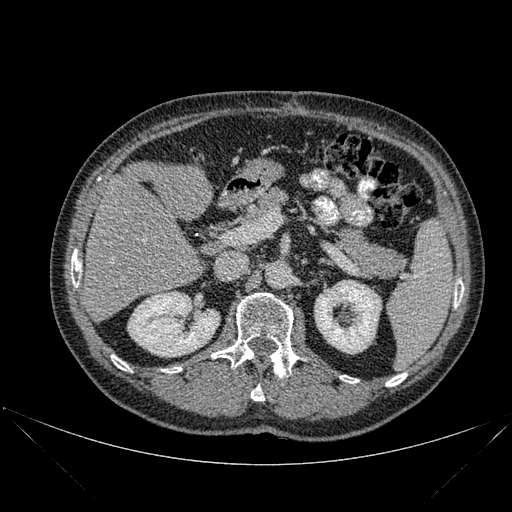
512x512; CT scan slice

Kidney = box(128, 292, 219, 356); box(314, 280, 381, 353).
Liver = box(84, 161, 213, 320).
Bone = box(386, 373, 407, 386); box(339, 375, 358, 383); box(211, 293, 299, 377); box(71, 249, 80, 287); box(111, 355, 131, 371); box(454, 285, 463, 307); box(251, 384, 264, 400); box(163, 367, 181, 373).